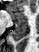
Medial temporal lobe; Image size 39x52; MRI slice

The anterior hippocampus is at (x1=9, y1=12, x2=27, y2=21). The posterior hippocampus is located at (x1=11, y1=22, x2=27, y2=41).